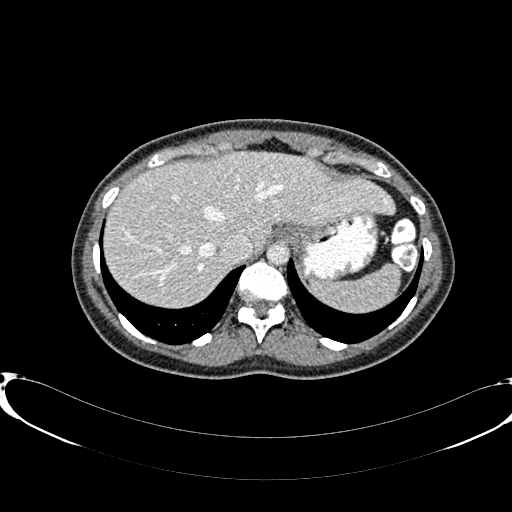
Computed tomography.
The liver lies within [x1=105, y1=152, x2=394, y2=307].